512x512 px. Liver. Computed tomography.
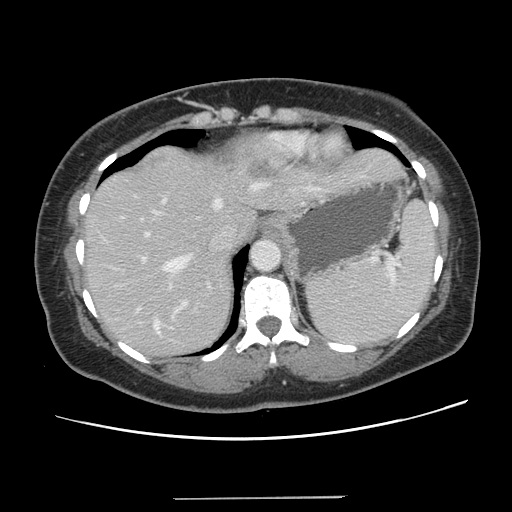 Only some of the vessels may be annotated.
Hepatic vessel — (left=169, top=284, right=171, bottom=287), (left=145, top=232, right=149, bottom=236), (left=175, top=301, right=186, bottom=312), (left=252, top=183, right=266, bottom=190), (left=137, top=308, right=140, bottom=311), (left=162, top=198, right=165, bottom=202), (left=154, top=321, right=160, bottom=334), (left=214, top=199, right=221, bottom=207), (left=164, top=254, right=191, bottom=272), (left=306, top=186, right=320, bottom=190), (left=172, top=313, right=174, bottom=318), (left=142, top=257, right=145, bottom=261).